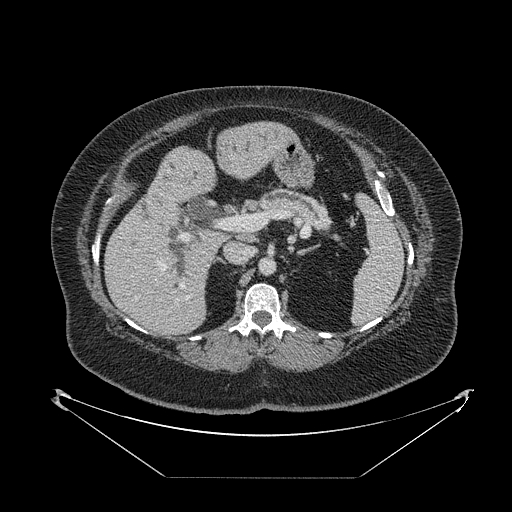

Abdomen; CT slice; 512x512 px
<segmentation>
  <pancreas>{"x1": 257, "y1": 187, "x2": 333, "y2": 232}</pancreas>
</segmentation>